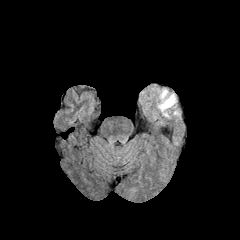
FLAIR MR image.
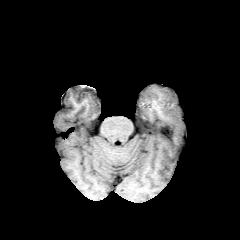
T1-weighted MRI.
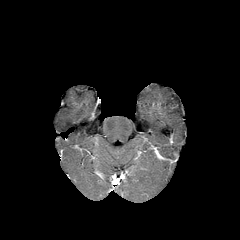
Post-contrast T1-weighted magnetic resonance.
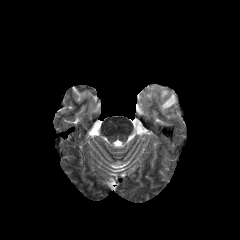
T2-weighted magnetic resonance.
Head
Edema = x1=139 y1=85 x2=181 y2=124.